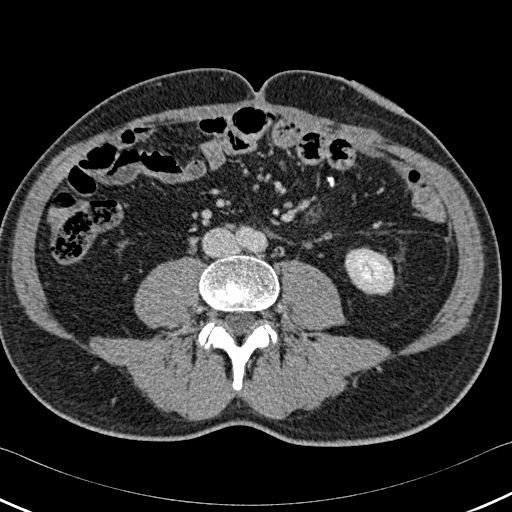
CT image.
kidney:
  - [346, 249, 393, 292]
bone:
  - [199, 256, 279, 311]
  - [198, 322, 276, 390]